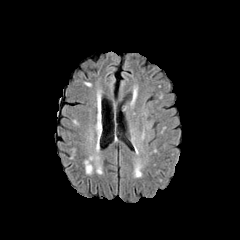
FLAIR magnetic resonance.
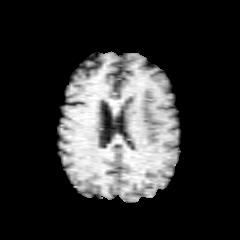
T1-weighted MR of the same slice.
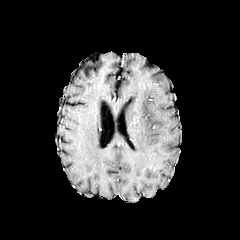
Post-contrast T1-weighted magnetic resonance.
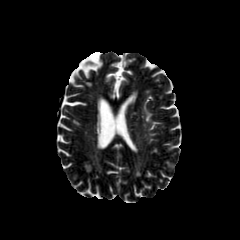
Same slice, T2-weighted MR.
240x240
<segmentation>
  <edema>130:89:136:104</edema>
</segmentation>